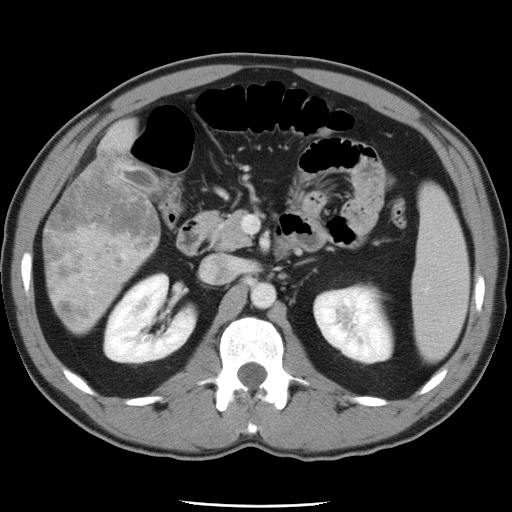
CT. Abdomen.

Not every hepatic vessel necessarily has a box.
Hepatic vessel at region(122, 255, 123, 256).